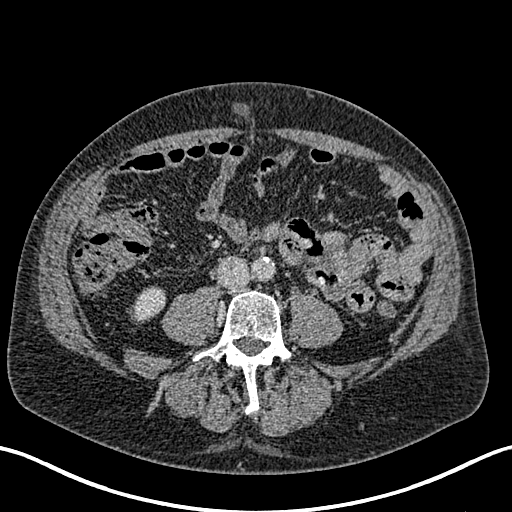
Abdomen | CT image
• kidney: bbox(127, 286, 165, 324)